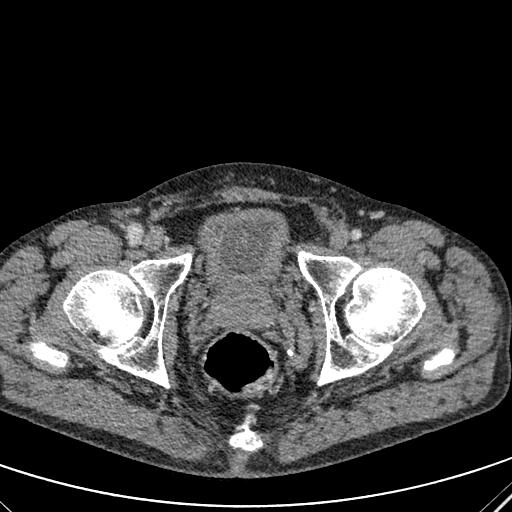 CT
<segmentation>
  <urinary_bladder>(213, 215, 278, 278)</urinary_bladder>
</segmentation>